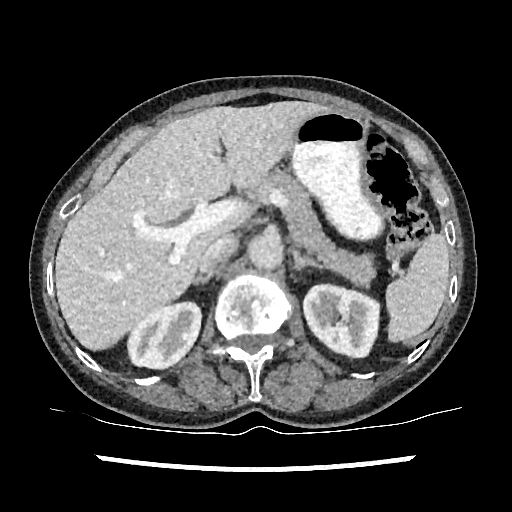
Liver | CT scan slice
{"kidney": ["x1=304, y1=286, x2=379, y2=358", "x1=129, y1=304, x2=200, y2=371"], "liver": ["x1=56, y1=102, x2=327, y2=348"]}